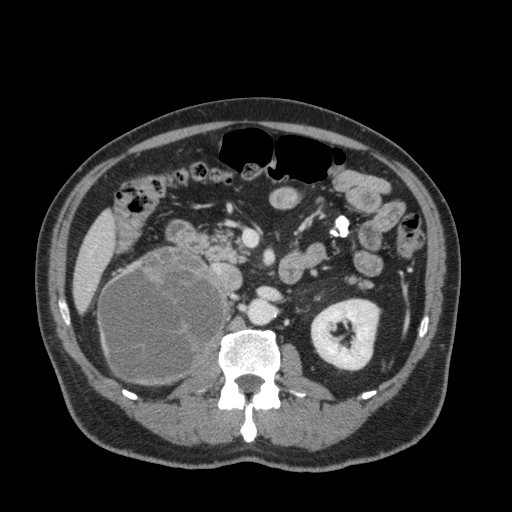
512x512 px; CT image
liver:
  - (74,211,114,310)
kidney:
  - (312,300,378,369)